Brain
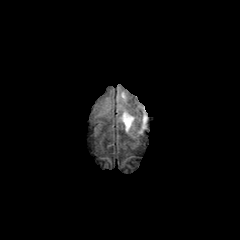
FLAIR MRI.
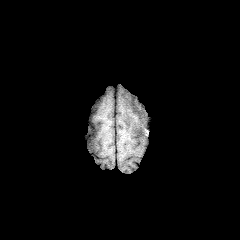
T1-weighted MR image.
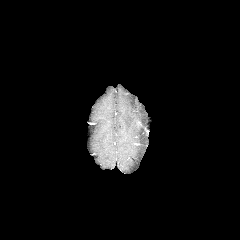
Same slice, post-contrast T1-weighted MR image.
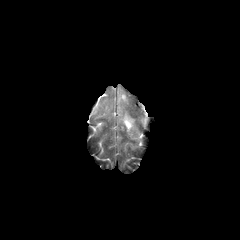
T2-weighted MR.
The edema is at <box>118,108,147,134</box>.